Image width 404 mm. CT.
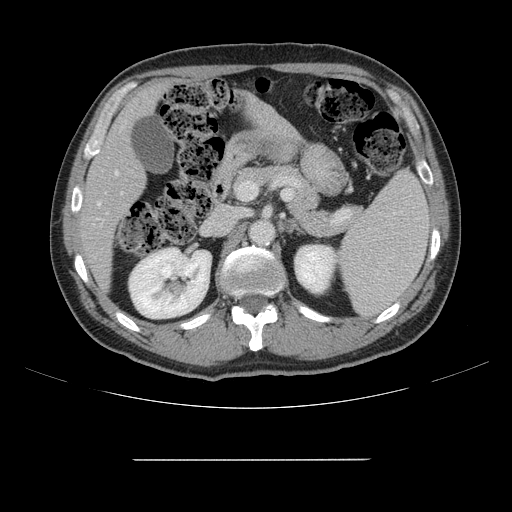

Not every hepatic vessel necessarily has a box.
<segmentation>
  <hepatic_vessel>{"x1": 121, "y1": 191, "x2": 122, "y2": 194}, {"x1": 98, "y1": 202, "x2": 100, "y2": 205}, {"x1": 106, "y1": 212, "x2": 107, "y2": 214}, {"x1": 116, "y1": 171, "x2": 117, "y2": 174}</hepatic_vessel>
</segmentation>